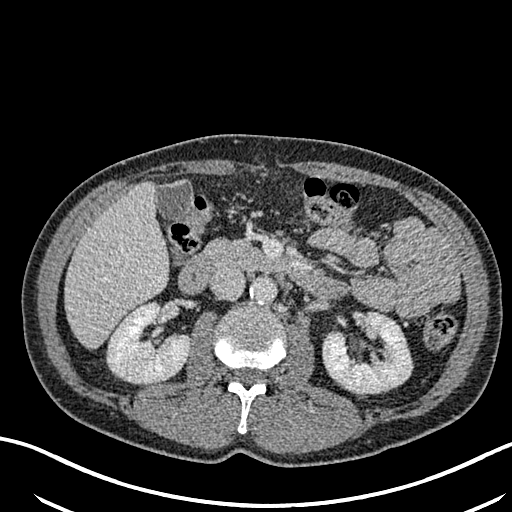
CT slice; Liver
Segmented structures:
* liver: rect(65, 182, 168, 347)
* kidney: rect(323, 313, 411, 392); rect(108, 304, 189, 382)